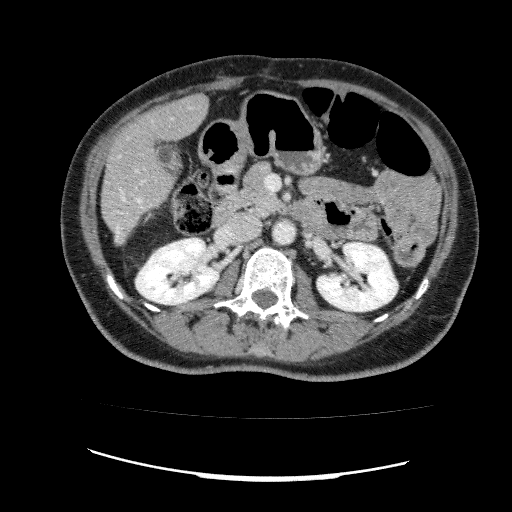 512x512 | CT slice
• kidney: {"x1": 136, "y1": 238, "x2": 218, "y2": 304}, {"x1": 317, "y1": 242, "x2": 397, "y2": 311}
• liver: {"x1": 100, "y1": 93, "x2": 209, "y2": 245}